FLAIR MRI.
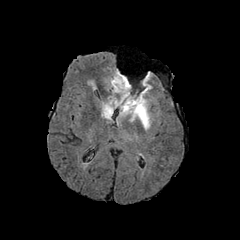
T1-weighted MRI.
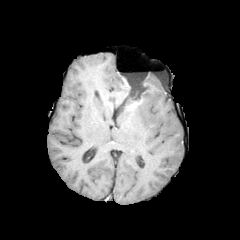
Post-contrast T1-weighted magnetic resonance.
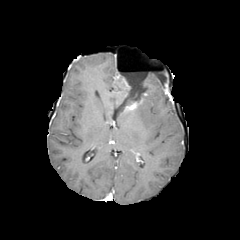
T2-weighted MRI.
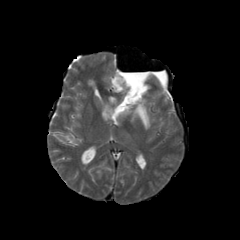
Image size 240x240; Head
Annotated regions:
• non-enhancing tumor core: (x1=117, y1=77, x2=145, y2=111)
• edema: (x1=142, y1=74, x2=151, y2=93), (x1=119, y1=92, x2=151, y2=129), (x1=108, y1=76, x2=129, y2=108), (x1=102, y1=103, x2=113, y2=119)
• enhancing tumor: (x1=114, y1=74, x2=129, y2=86), (x1=124, y1=102, x2=137, y2=110)